Brain
FLAIR MR image.
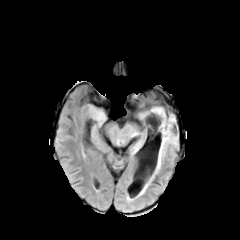
T1-weighted MR.
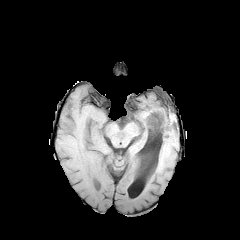
Post-contrast T1-weighted magnetic resonance.
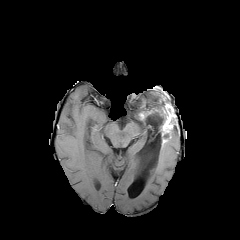
T2-weighted magnetic resonance.
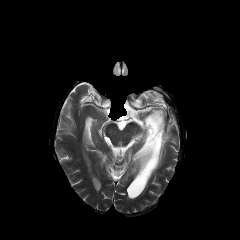
{
  "enhancing_tumor": [
    "160, 113, 174, 145"
  ],
  "non-enhancing_tumor_core": [
    "150, 110, 166, 135"
  ],
  "edema": [
    "156, 120, 177, 167"
  ]
}